FLAIR MR.
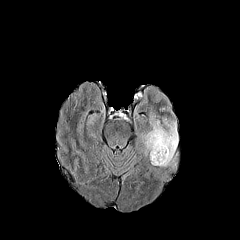
T1-weighted MR image.
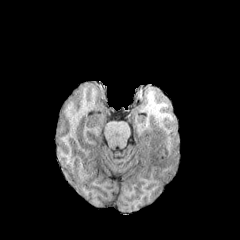
Post-contrast T1-weighted MR.
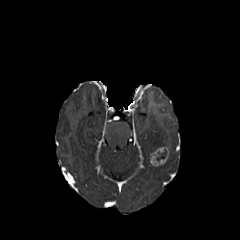
T2-weighted magnetic resonance.
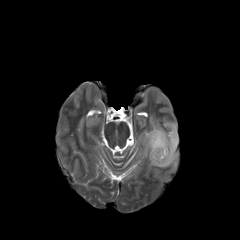
240x240 px | Brain
Edema = 140 119 177 168.
Non-enhancing tumor core = 156 148 166 161.
Enhancing tumor = 150 147 169 166.